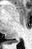
32x49 | MRI slice
The posterior hippocampus lies within <bbox>8, 39, 19, 43</bbox>.